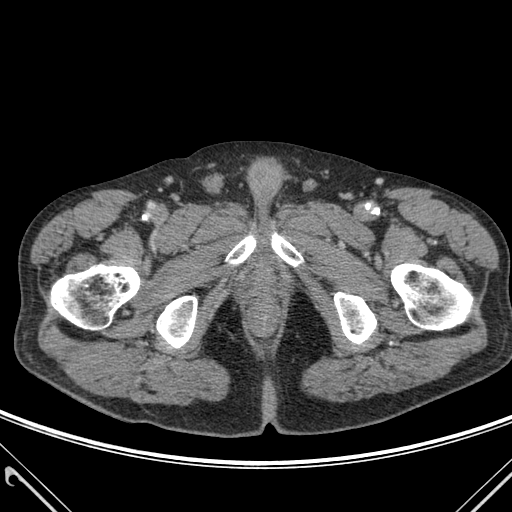 CT slice
bone: 226, 235, 255, 263; 271, 233, 302, 266; 391, 264, 472, 329; 334, 292, 376, 343; 51, 264, 139, 329; 157, 296, 197, 347